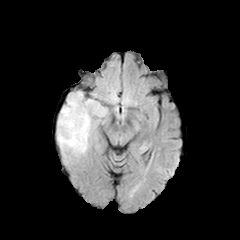
FLAIR MRI.
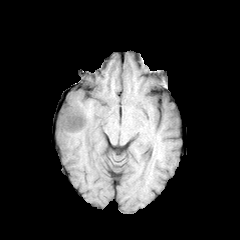
Same slice, T1-weighted magnetic resonance.
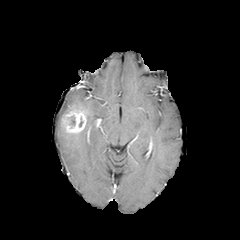
Post-contrast T1-weighted magnetic resonance of the same slice.
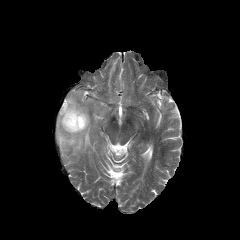
T2-weighted MR.
Brain
Edema at (57, 91, 108, 165).
Enhancing tumor at (61, 105, 87, 133).